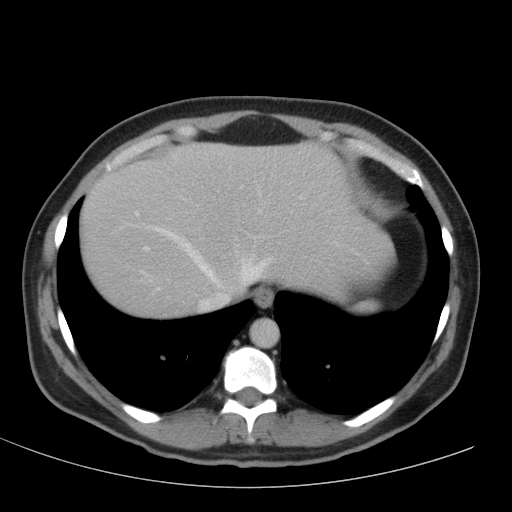
CT

The liver is at <box>82,142,388,316</box>.